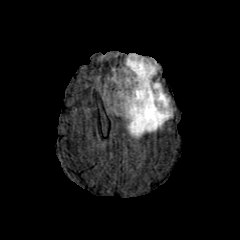
FLAIR magnetic resonance.
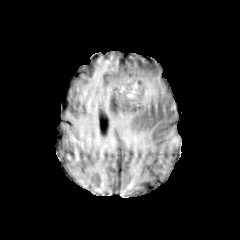
T1-weighted MR.
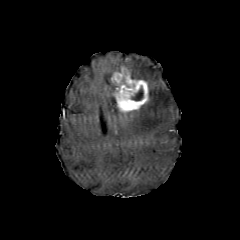
Post-contrast T1-weighted MR.
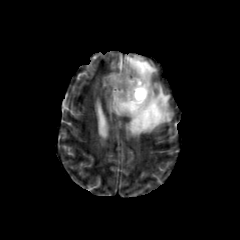
Same slice, T2-weighted MR.
Head
<segmentation>
  <enhancing_tumor>l=111, t=66, r=149, b=113</enhancing_tumor>
  <non-enhancing_tumor_core>l=132, t=87, r=143, b=100</non-enhancing_tumor_core>
  <edema>l=114, t=54, r=172, b=137</edema>
</segmentation>